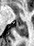 MR. 34x46. Hippocampus.
Segmented structures:
• posterior hippocampus: box=[16, 23, 27, 36]